MRI slice; Slice index 9; Hippocampus

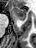
anterior hippocampus: (left=13, top=7, right=26, bottom=19)